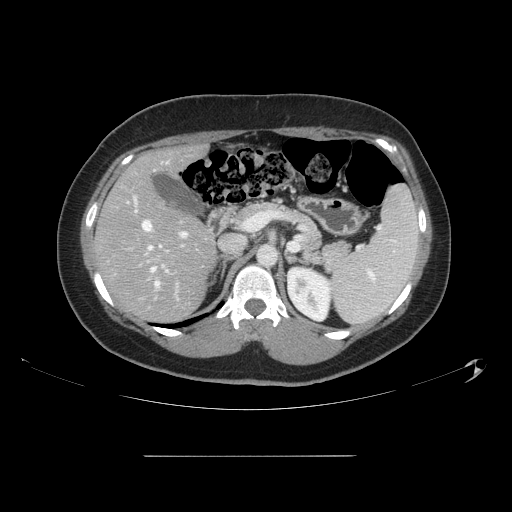

Image size 512x512, CT image, Liver

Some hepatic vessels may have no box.
<segmentation>
  <hepatic_vessel><box>135,210,136,211</box>, <box>151,267,155,271</box>, <box>142,221,150,230</box>, <box>180,232,186,237</box>, <box>162,265,163,267</box>, <box>155,281,159,288</box>, <box>134,197,135,201</box>, <box>148,246,151,249</box></hepatic_vessel>
</segmentation>